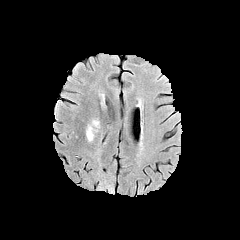
FLAIR MR image.
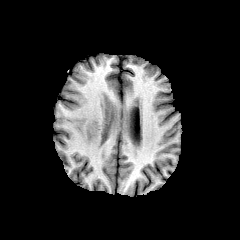
Same slice, T1-weighted MR.
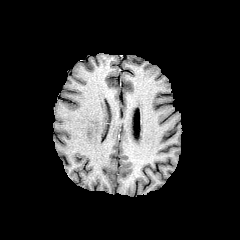
Same slice, post-contrast T1-weighted MR image.
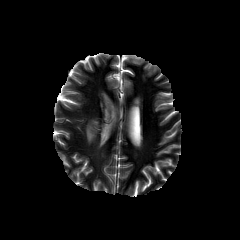
T2-weighted MR image.
Brain
The edema is at [x1=86, y1=120, x2=99, y2=141].